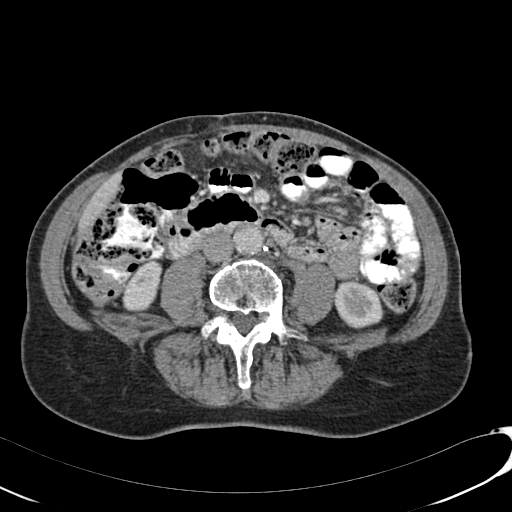
CT; Abdomen; Image size 512x512

* kidney: (left=123, top=261, right=161, bottom=309), (left=335, top=282, right=381, bottom=327)
* liver: (left=79, top=174, right=119, bottom=232)